FLAIR magnetic resonance.
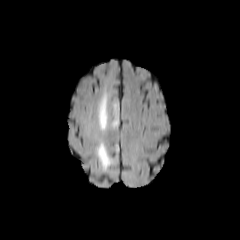
T1-weighted MR.
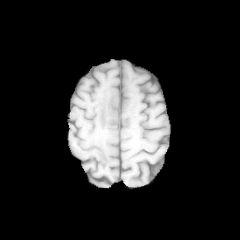
Post-contrast T1-weighted magnetic resonance.
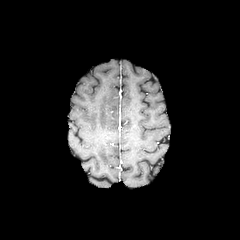
T2-weighted MRI.
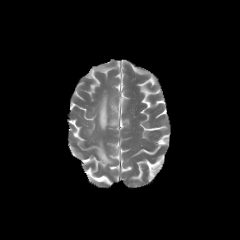
Head
<segmentation>
  <edema>[x1=97, y1=141, x2=113, y2=169], [x1=98, y1=94, x2=118, y2=130]</edema>
</segmentation>